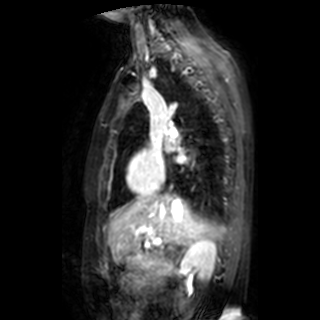
Image size 320x320, MR image
Left atrium — 165,139,174,149; 176,154,186,162.